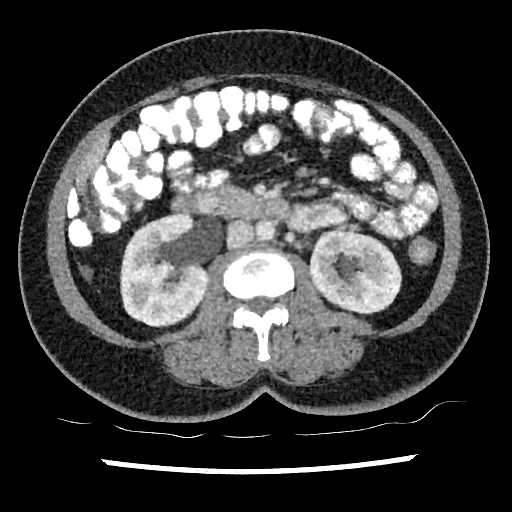

CT image. Kidney: (left=310, top=231, right=400, bottom=312), (left=122, top=214, right=207, bottom=325).
Liver: (left=76, top=134, right=108, bottom=190).